CT slice, 512x512, Field of view 380 mm wide, 1.50 mm slice spacing
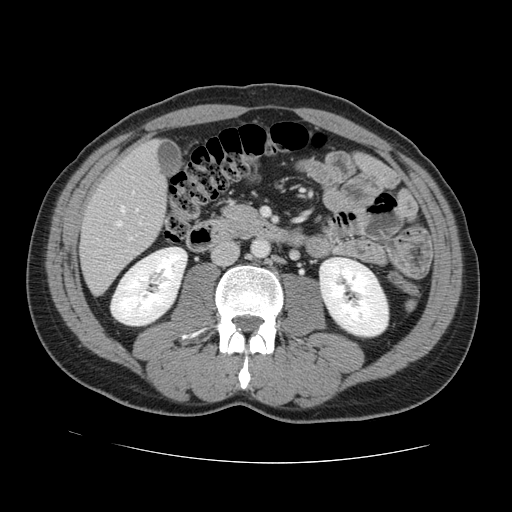

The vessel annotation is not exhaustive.
Hepatic vessel — l=132, t=192, r=133, b=194; l=135, t=209, r=137, b=211; l=109, t=265, r=112, b=268; l=117, t=222, r=120, b=225; l=129, t=237, r=131, b=239; l=139, t=221, r=141, b=224; l=120, t=206, r=124, b=211.